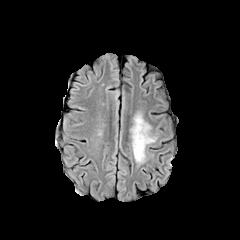
FLAIR MR.
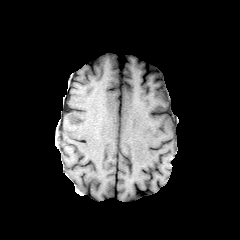
Same slice, T1-weighted MRI.
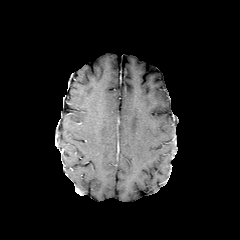
Post-contrast T1-weighted MR image.
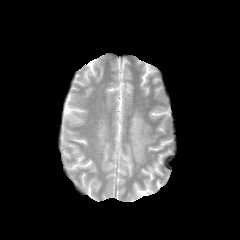
T2-weighted magnetic resonance.
Image size 240x240
The edema appears at 131, 114, 156, 165.